Image size 320x320 | MR | Cardiac

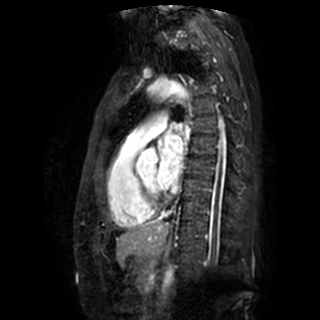 Left atrium at left=157, top=134, right=182, bottom=189.